CT scan slice

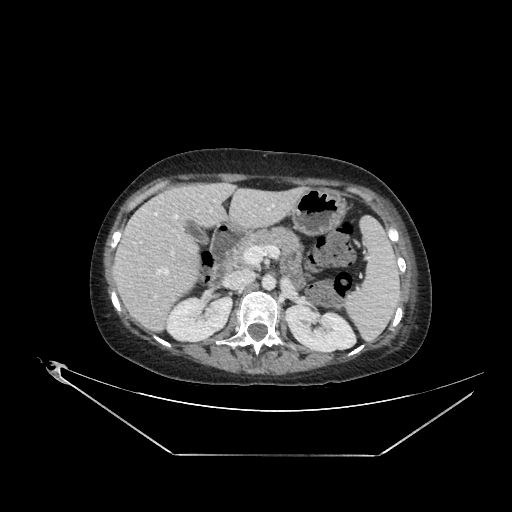 {"kidney": ["[167,298,231,341]", "[286,306,355,351]"], "liver": ["[113,184,286,332]"]}